CT scan slice; Field of view 320x320 mm; Slice index 40 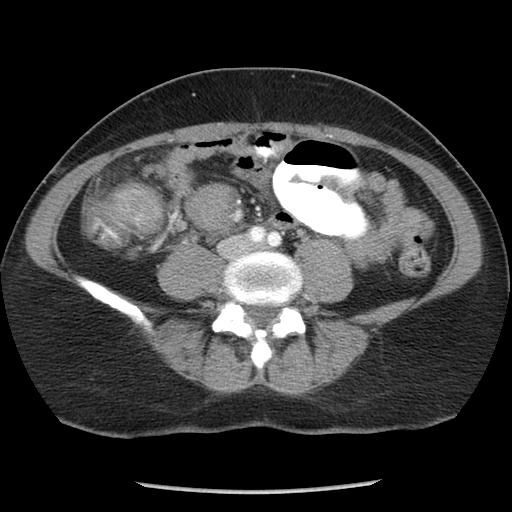
Findings:
- colon tumor: rect(108, 183, 163, 233)